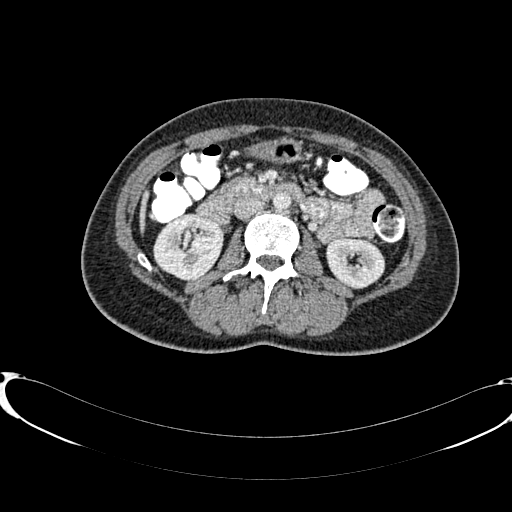

CT image. Liver — 140:193:147:229.
Kidney — 327:240:383:286, 155:216:222:278.